FLAIR MR image.
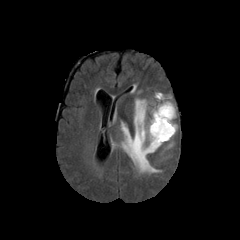
T1-weighted magnetic resonance.
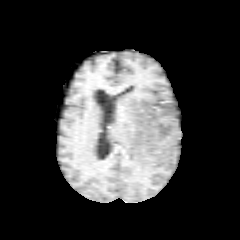
Post-contrast T1-weighted magnetic resonance.
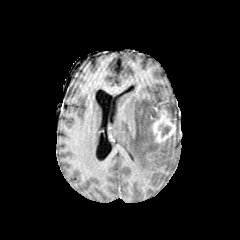
T2-weighted MR image.
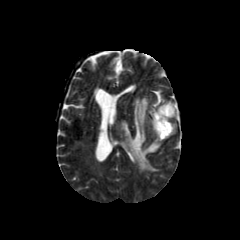
Annotated regions:
- edema: l=121, t=99, r=164, b=173; l=167, t=101, r=176, b=122; l=155, t=92, r=166, b=101
- non-enhancing tumor core: l=162, t=126, r=170, b=136
- enhancing tumor: l=151, t=100, r=175, b=142